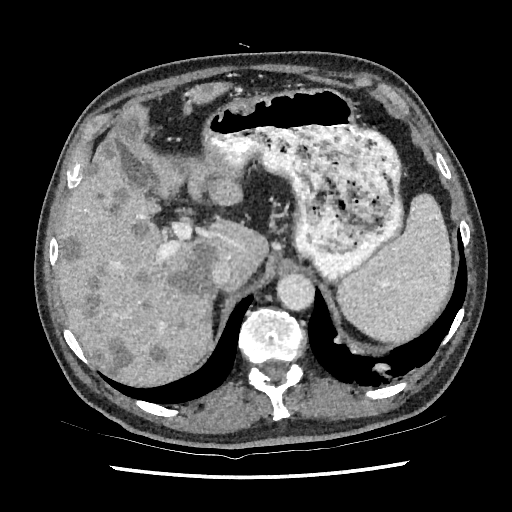 CT
<segmentation partial="true">
  <liver>[185, 161, 240, 205], [184, 82, 229, 115], [57, 145, 267, 386], [106, 103, 184, 192]</liver>
  <focal_liver_lesion shown="15" total="16">[64, 239, 79, 262], [85, 162, 99, 180], [115, 112, 142, 139], [100, 137, 115, 160], [199, 307, 211, 326], [85, 273, 100, 318], [132, 223, 147, 240], [108, 189, 129, 217], [106, 336, 132, 376], [176, 320, 190, 330], [167, 159, 190, 173], [95, 350, 102, 363], [149, 344, 166, 364], [167, 242, 216, 295], [136, 269, 152, 285]</focal_liver_lesion>
</segmentation>